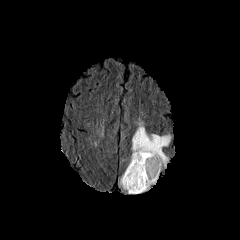
FLAIR MRI.
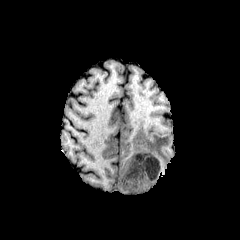
T1-weighted MRI.
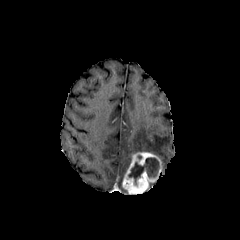
Same slice, post-contrast T1-weighted magnetic resonance.
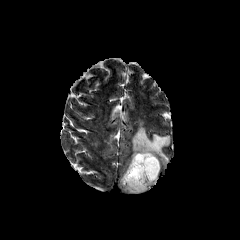
T2-weighted MR.
Head.
edema:
  - 131 118 170 168
non-enhancing_tumor_core:
  - 127 157 159 186
enhancing_tumor:
  - 122 151 161 193